Slice index 147; Computed tomography 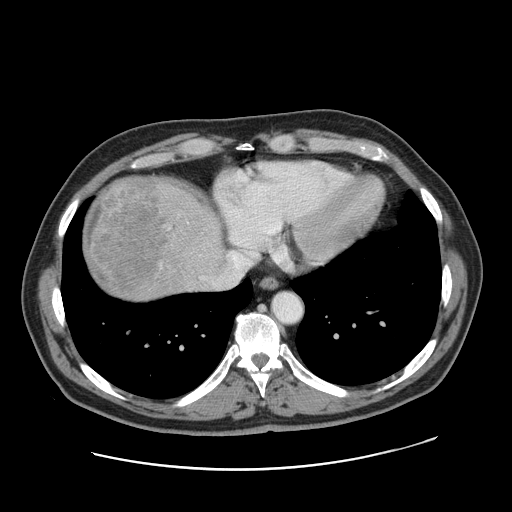

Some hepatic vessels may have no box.
Liver tumor = left=85, top=181, right=164, bottom=297.
Hepatic vessel = left=188, top=288, right=190, bottom=289; left=168, top=226, right=169, bottom=227.